Slice index 13, Computed tomography 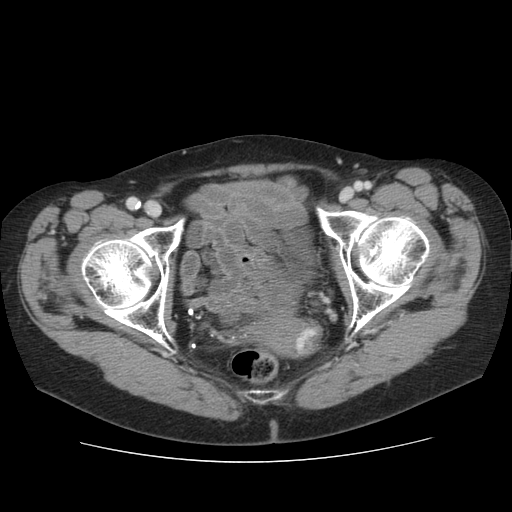
5 bone regions are bounded by 247,389,280,403; 316,207,438,332; 437,273,471,304; 73,218,184,348; 48,316,69,325.